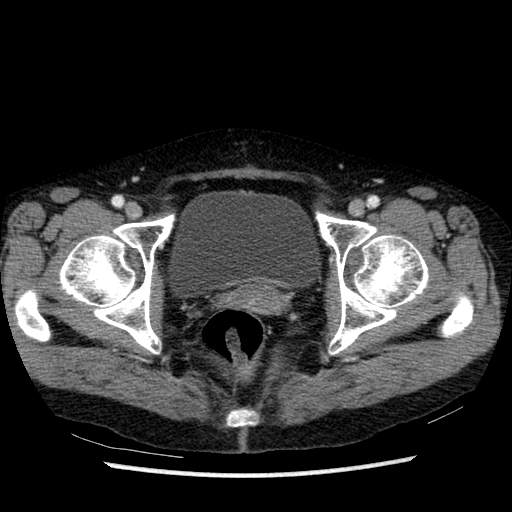

Image size 512x512 | Lower abdomen | Computed tomography

Urinary bladder: 165,191,321,298.